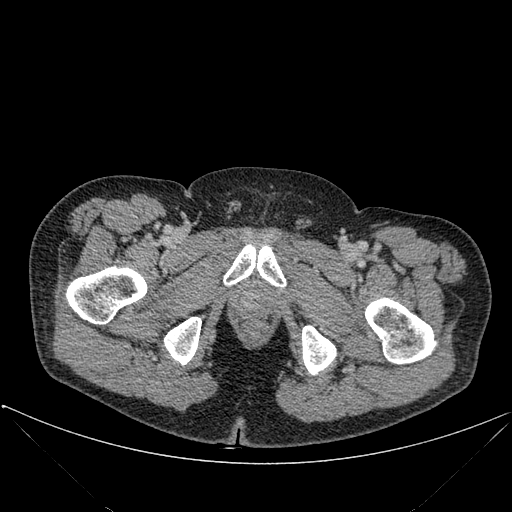 CT image
5 bone regions appear at (302, 325, 336, 374), (66, 266, 146, 323), (223, 245, 285, 286), (164, 317, 201, 364), (365, 298, 435, 363).